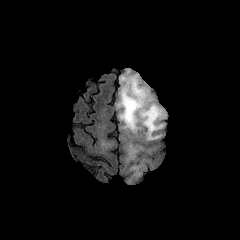
FLAIR MRI.
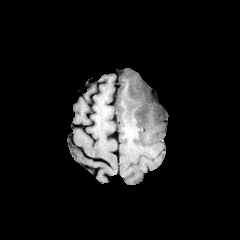
T1-weighted magnetic resonance.
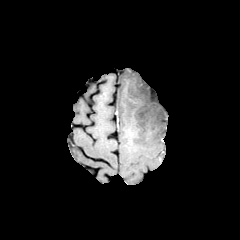
Post-contrast T1-weighted MR image.
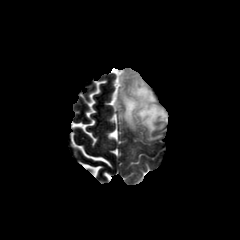
Same slice, T2-weighted MRI.
Brain
{
  "non-enhancing_tumor_core": [
    "bbox(128, 85, 163, 124)"
  ],
  "edema": [
    "bbox(116, 68, 167, 141)"
  ]
}